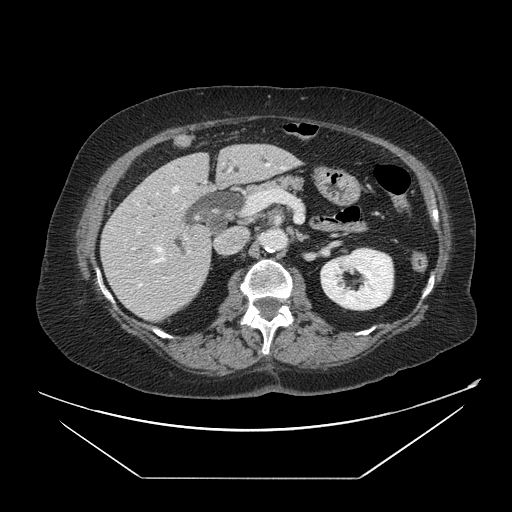 Abdomen; CT; 512x512 px
Pancreas — box(265, 176, 301, 190).